Computed tomography.
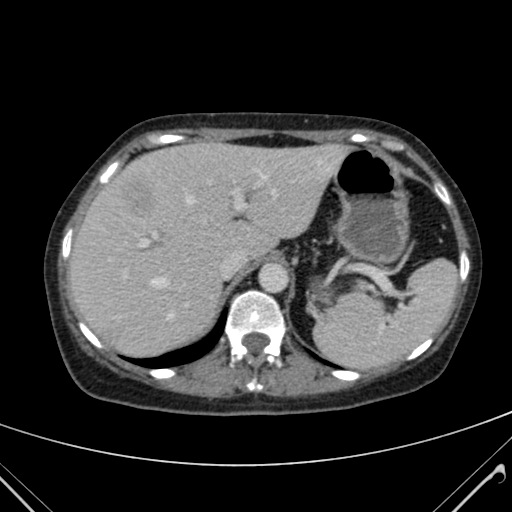 Liver: 70,142,349,355.
Focal liver lesion: 121,181,155,216.